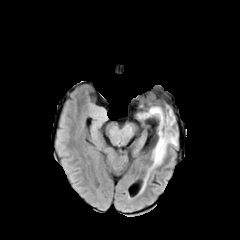
FLAIR MR.
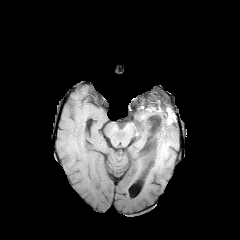
T1-weighted MRI of the same slice.
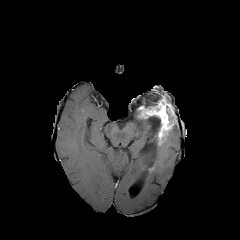
Same slice, post-contrast T1-weighted MR.
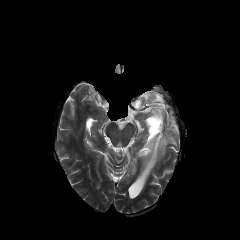
T2-weighted magnetic resonance of the same slice.
Image size 240x240. Brain.
The enhancing tumor is located at bbox=[141, 100, 175, 145]. The edema is located at bbox=[141, 124, 178, 191]. The non-enhancing tumor core lies within bbox=[148, 116, 160, 137].